FLAIR MR image.
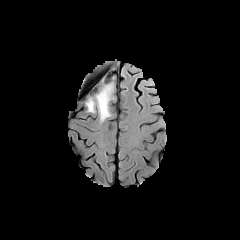
T1-weighted MRI.
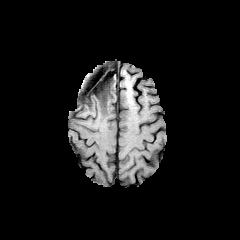
Post-contrast T1-weighted MR.
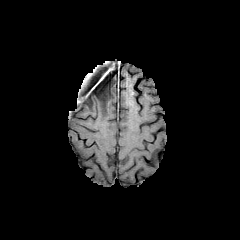
T2-weighted MR image.
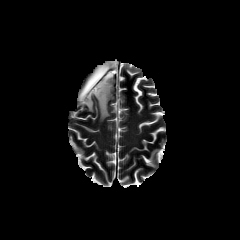
* non-enhancing tumor core: (82,80,111,103)
* edema: (84,82,113,121)